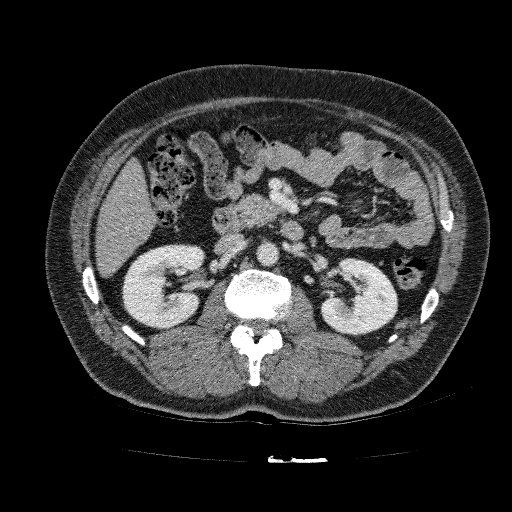

CT scan slice | 512x512

The liver is at [x1=96, y1=159, x2=156, y2=277]. 2 kidney regions appear at [x1=322, y1=259, x2=396, y2=333], [x1=123, y1=245, x2=203, y2=327].